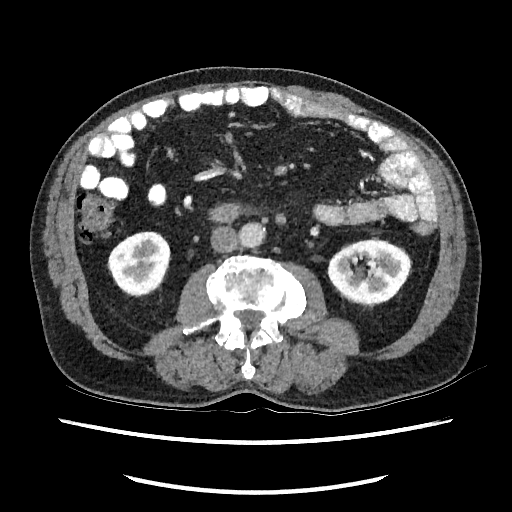 CT.
* kidney: bbox(328, 238, 411, 306); bbox(108, 232, 170, 296)